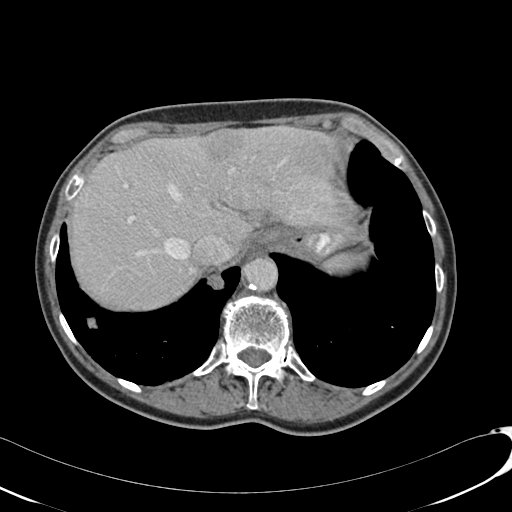 Liver | CT slice | 512x512

The liver lesion appears at box(206, 130, 246, 165). The liver is at box(72, 126, 341, 309).